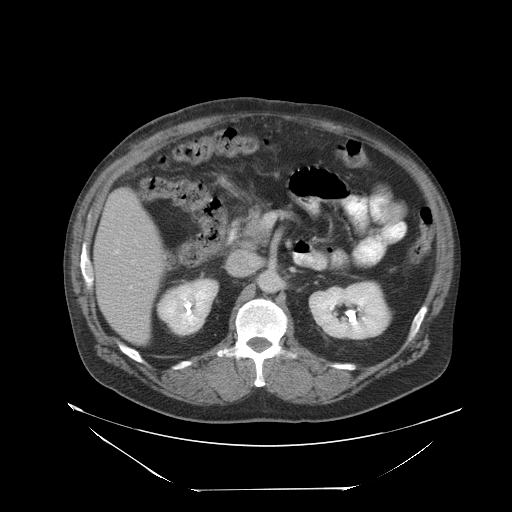
CT scan slice; Abdomen
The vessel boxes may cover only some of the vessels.
Segmented structures:
- hepatic vessel: box(130, 286, 131, 287); box(116, 250, 118, 253)